Slice 17 of 40. MRI.

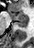
Segmented structures:
- posterior hippocampus: 15, 20, 27, 26
- anterior hippocampus: 9, 12, 27, 19